Slice index 542. CT image. Image width 387 mm.
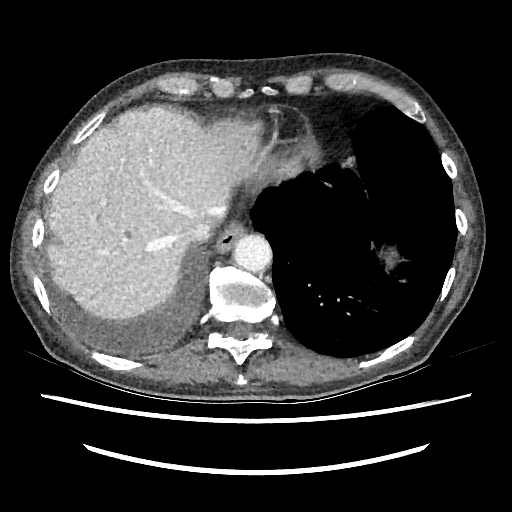 The liver appears at [47,109,262,317].